FLAIR MR image.
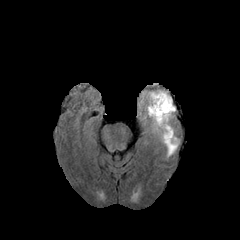
T1-weighted MR.
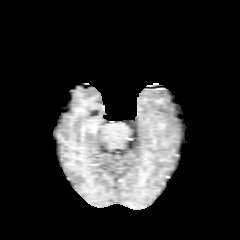
Post-contrast T1-weighted MR.
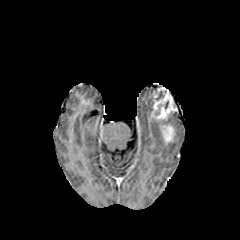
T2-weighted MR image.
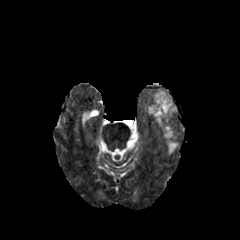
240x240 px.
edema:
  - (166, 138, 178, 156)
  - (145, 98, 152, 116)
enhancing_tumor:
  - (149, 88, 176, 143)